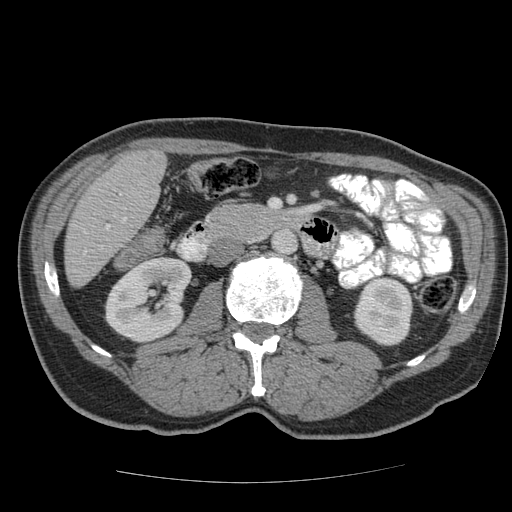
Liver | CT

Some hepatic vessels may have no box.
Hepatic vessel = (106,226,108,229), (84,251,85,253).